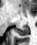 Medial temporal lobe, 37x45, MR
The posterior hippocampus appears at left=16, top=27, right=28, bottom=35.